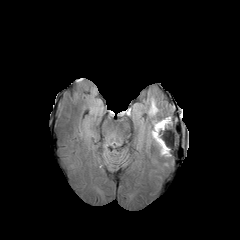
FLAIR MR image.
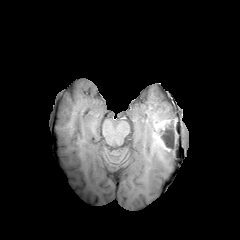
T1-weighted MR image.
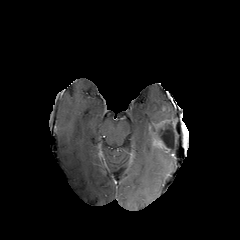
Post-contrast T1-weighted magnetic resonance.
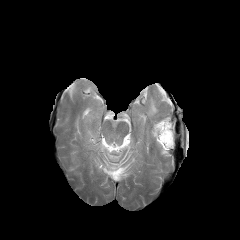
T2-weighted MRI.
non-enhancing tumor core: 157 127 172 147 | edema: 145 98 173 141, 101 136 120 160, 158 146 169 156, 134 105 146 125